FLAIR MR image.
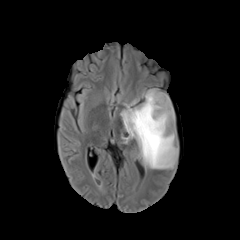
T1-weighted magnetic resonance.
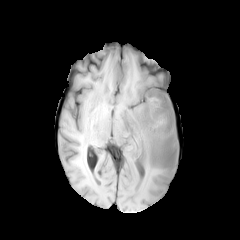
Post-contrast T1-weighted MRI.
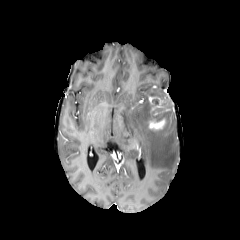
T2-weighted MR image.
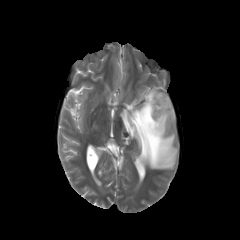
Enhancing tumor = x1=149 y1=119 x2=165 y2=129.
Edema = x1=119 y1=88 x2=178 y2=172.
Non-enhancing tumor core = x1=145 y1=88 x2=175 y2=131.